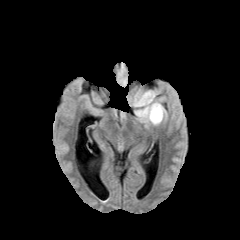
FLAIR MRI.
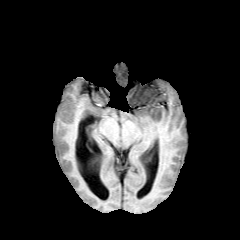
Same slice, T1-weighted magnetic resonance.
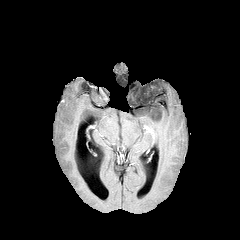
Same slice, post-contrast T1-weighted MR image.
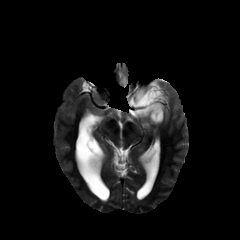
T2-weighted MR of the same slice.
Image size 240x240; Brain
3 edema regions are bounded by (left=135, top=101, right=166, bottom=126), (left=116, top=63, right=128, bottom=87), (left=126, top=89, right=136, bottom=106). The non-enhancing tumor core appears at (left=133, top=84, right=162, bottom=119).